Brain; Field of view 240 mm wide, 1.00 mm slice spacing; Slice 95 of 155
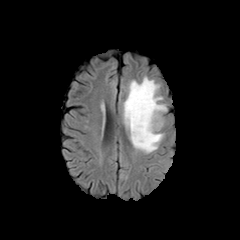
FLAIR MR.
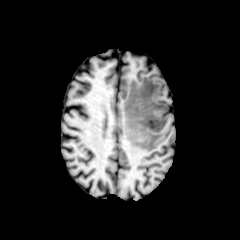
T1-weighted MR image.
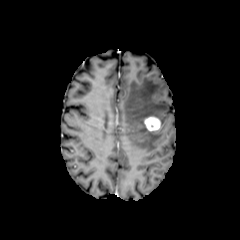
Post-contrast T1-weighted MR.
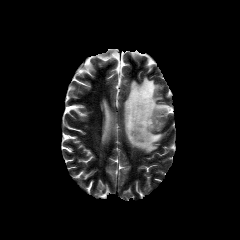
T2-weighted MR image of the same slice.
The edema is bounded by 123, 77, 167, 152. The enhancing tumor is located at 144, 116, 161, 131.